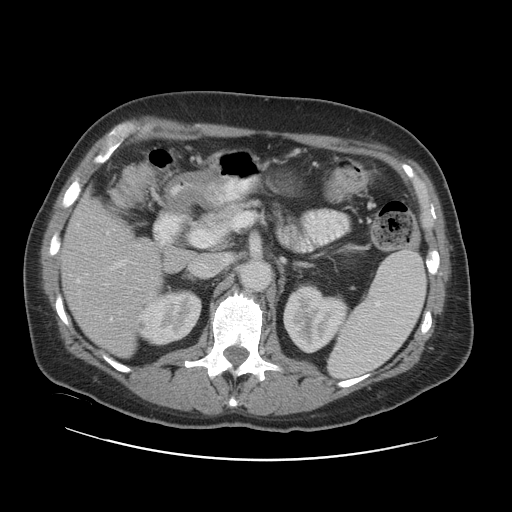
Abdomen, CT image

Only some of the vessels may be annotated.
{"hepatic_vessel": ["bbox(111, 260, 124, 269)"]}